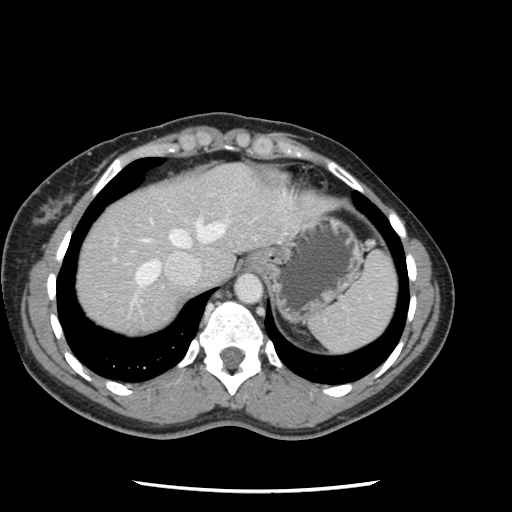

Computed tomography, 512x512

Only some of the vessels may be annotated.
Hepatic vessel: bounding box bbox=[134, 260, 159, 285]; bbox=[196, 220, 223, 241]; bbox=[142, 239, 147, 240]; bbox=[169, 229, 189, 246].